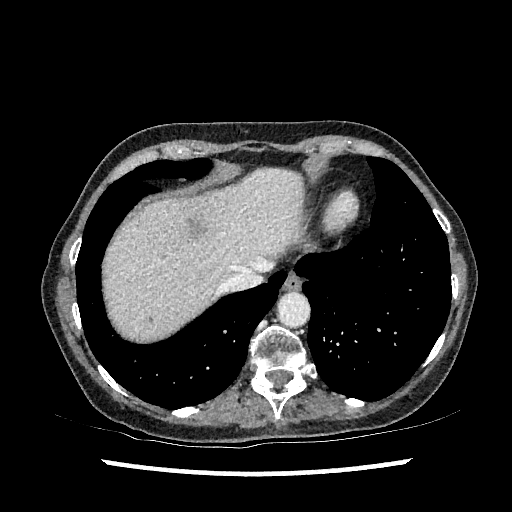 Computed tomography
The hepatic lesion is located at 189:217:207:239. The liver is bounded by 103:169:304:338.